512x512 px, CT scan slice
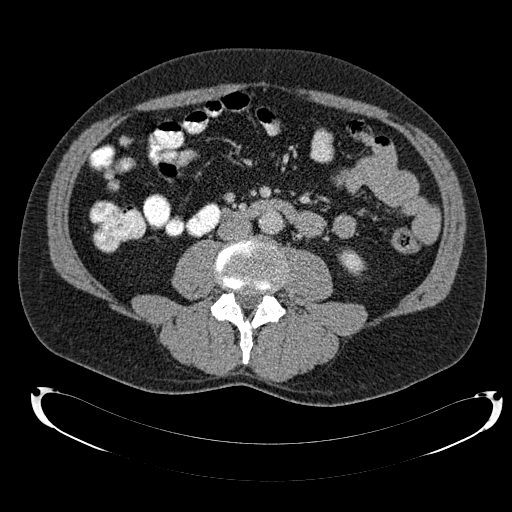
The kidney lies within <bbox>341, 252, 362, 272</bbox>.